CT image, 512x512, Chest, Field of view 360 mm wide, 1.25 mm slice spacing, Slice 151/289

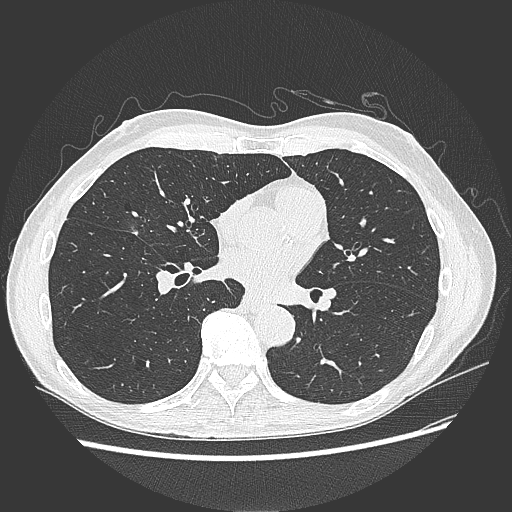

lung_tumor:
  - rect(131, 226, 139, 236)